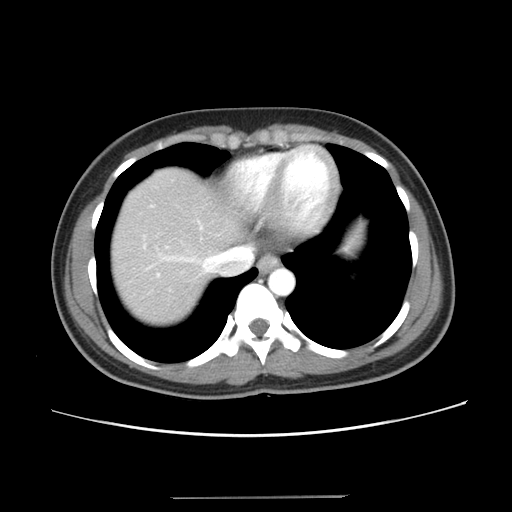
Liver. CT image.
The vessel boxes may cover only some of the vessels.
hepatic_vessel:
  - l=144, t=245, r=146, b=247
  - l=158, t=274, r=159, b=276
  - l=161, t=256, r=191, b=261
  - l=203, t=269, r=206, b=272
  - l=201, t=228, r=202, b=229